Slice 96 of 155, Head, Field of view 240 mm wide, 1.00 mm slice spacing
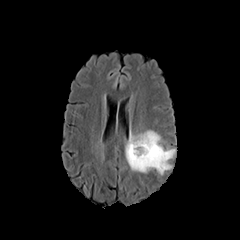
FLAIR MRI.
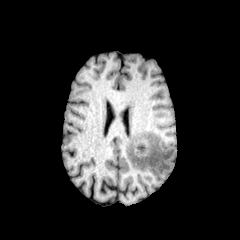
T1-weighted MR image.
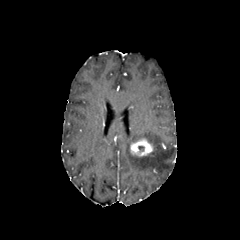
Post-contrast T1-weighted MRI.
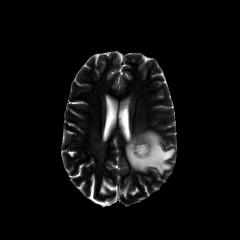
T2-weighted magnetic resonance.
Edema = bbox(125, 129, 174, 174).
Enhancing tumor = bbox(130, 138, 154, 156).